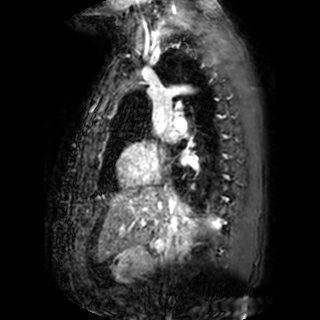
Image size 320x320. Magnetic resonance. Heart.
Left atrium — [165, 127, 176, 140], [180, 151, 193, 162].